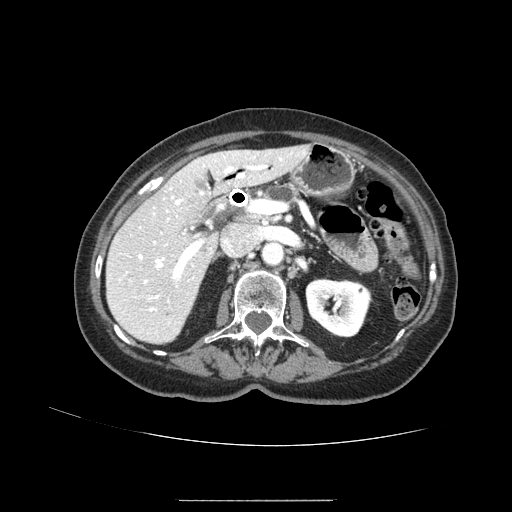
Image size 512x512; Abdomen; Computed tomography
pancreas: 267,187,296,201